Image size 240x240; Slice 99 of 155; Head
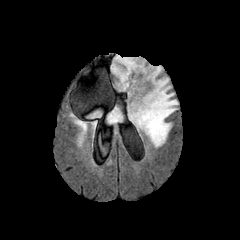
FLAIR magnetic resonance.
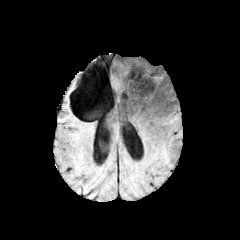
T1-weighted MR image.
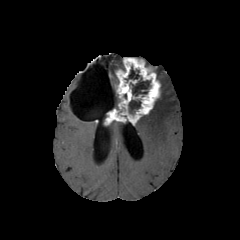
Post-contrast T1-weighted MRI of the same slice.
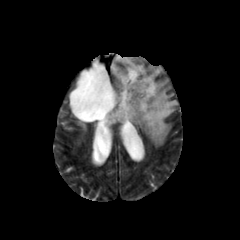
T2-weighted MR.
Edema: x1=111 y1=56 x2=122 y2=75, x1=135 y1=76 x2=178 y2=146, x1=88 y1=110 x2=101 y2=117.
Enhancing tumor: x1=116 y1=58 x2=159 y2=123, x1=106 y1=109 x2=123 y2=123.
Non-enhancing tumor core: x1=114 y1=92 x2=127 y2=119, x1=125 y1=70 x2=150 y2=96, x1=128 y1=100 x2=141 y2=113.